Brain
FLAIR MRI.
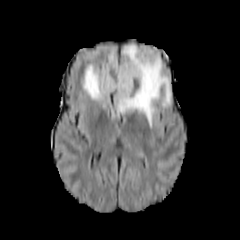
T1-weighted magnetic resonance.
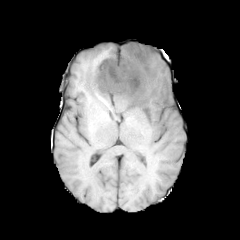
Post-contrast T1-weighted MR image.
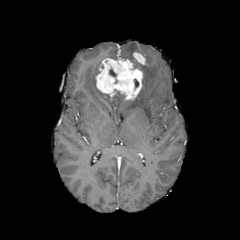
T2-weighted magnetic resonance.
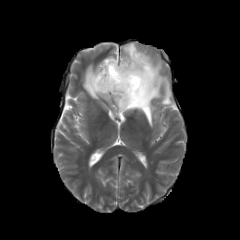
Non-enhancing tumor core — bbox=[113, 91, 130, 101].
Enhancing tumor — bbox=[133, 53, 145, 64]; bbox=[95, 58, 142, 100].
Edema — bbox=[82, 43, 171, 127].